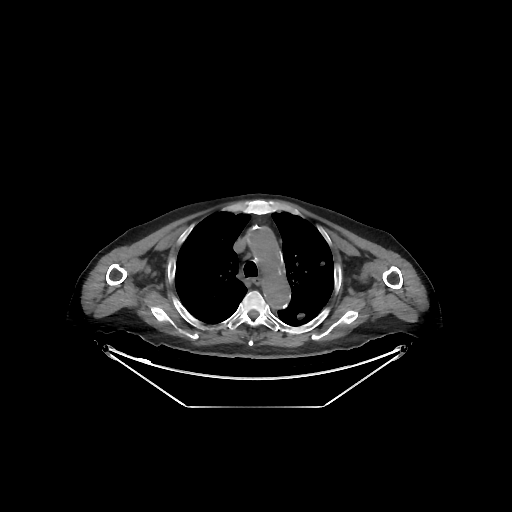 CT scan slice

8 bone regions appear at bbox(106, 264, 126, 285); bbox(244, 200, 272, 214); bbox(382, 266, 402, 288); bbox(312, 310, 357, 339); bbox(334, 271, 341, 290); bbox(173, 298, 197, 325); bbox(151, 306, 172, 323); bbox(229, 291, 328, 332). 3 lung regions appear at bbox(271, 211, 333, 326); bbox(175, 211, 251, 324); bbox(243, 260, 257, 277).